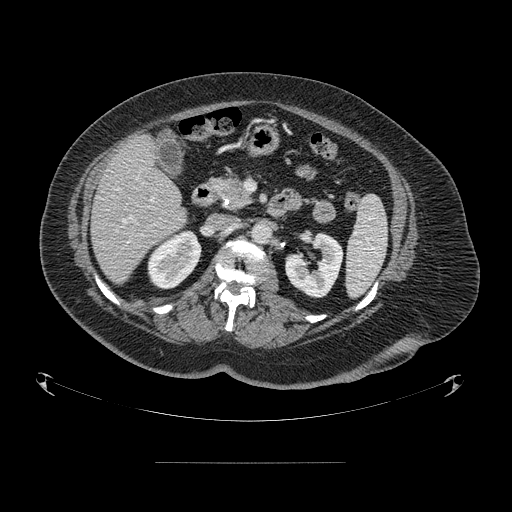 Computed tomography.
The pancreas appears at region(210, 179, 250, 208). The pancreatic tumor is located at region(221, 182, 241, 199).